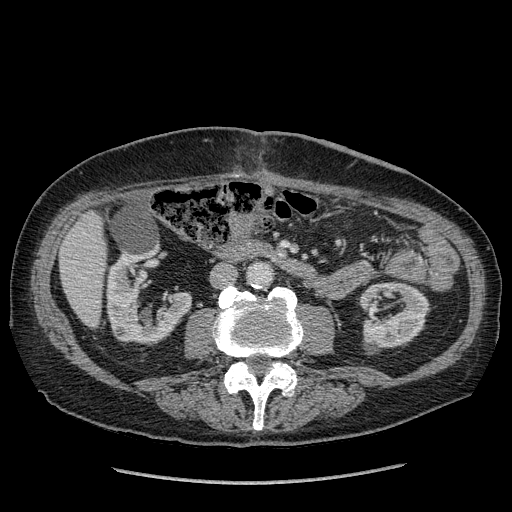

Computed tomography
{"liver": ["<bbox>59, 210, 106, 328</bbox>"], "kidney": ["<bbox>107, 254, 191, 342</bbox>", "<bbox>360, 282, 429, 347</bbox>"]}